FLAIR MR.
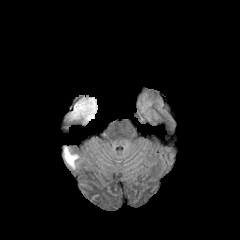
T1-weighted MR.
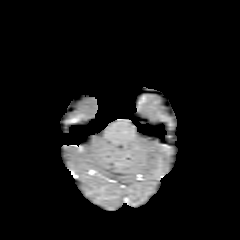
Post-contrast T1-weighted MRI.
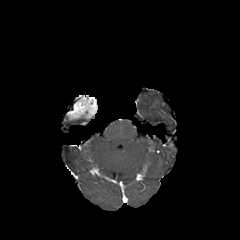
T2-weighted MR.
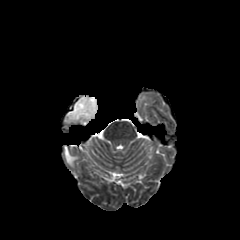
Head
The enhancing tumor is located at left=67, top=96, right=97, bottom=123. The edema is bounded by left=64, top=147, right=78, bottom=168.